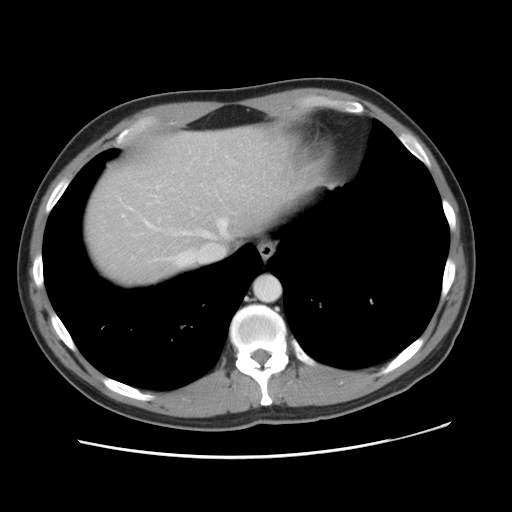

Abdomen; 512x512; Computed tomography

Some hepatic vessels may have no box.
hepatic_vessel:
  - 142:219:160:230
  - 172:251:199:263
  - 156:186:157:187
  - 218:218:226:233
  - 172:230:213:237